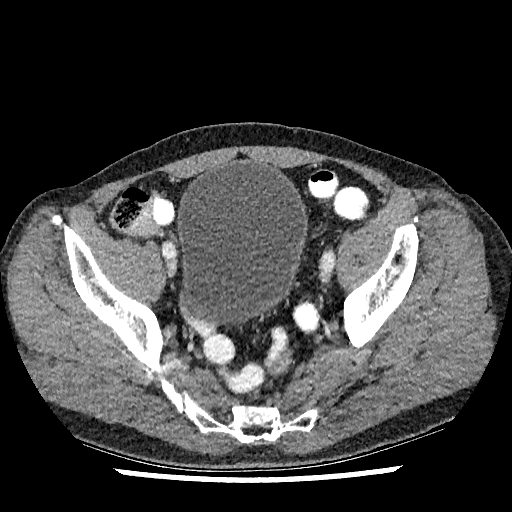

Computed tomography | 512x512

urinary_bladder:
  - [179,162,305,324]